FLAIR magnetic resonance.
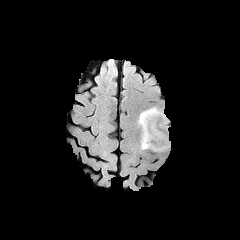
T1-weighted magnetic resonance.
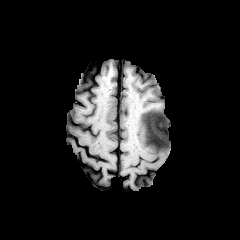
Post-contrast T1-weighted MRI.
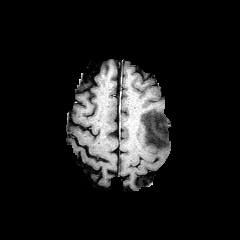
T2-weighted MR.
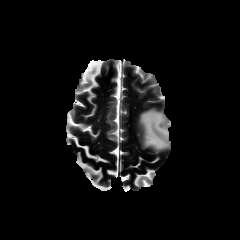
Image size 240x240 | Brain
The edema appears at (141, 107, 169, 152). The non-enhancing tumor core appears at (138, 109, 151, 135).